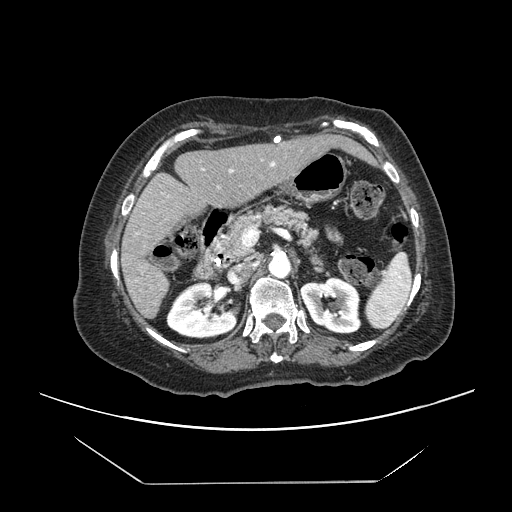
CT slice

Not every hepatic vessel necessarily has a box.
<segmentation>
  <hepatic_vessel>x1=242 y1=227 x2=258 y2=246</hepatic_vessel>
</segmentation>